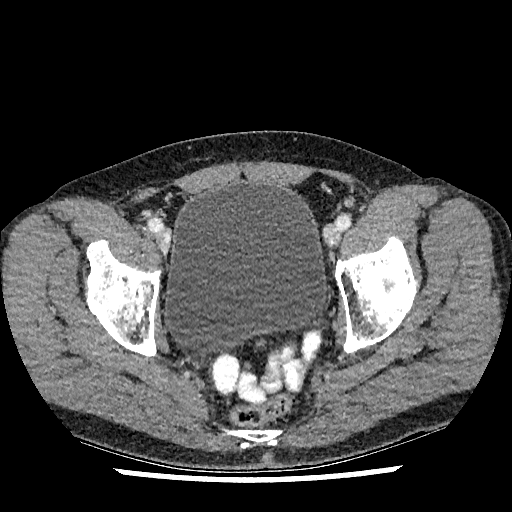

CT image
Urinary bladder: (164, 183, 327, 355).